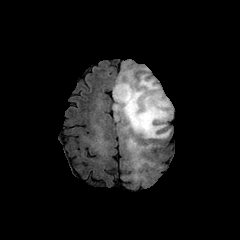
FLAIR MR.
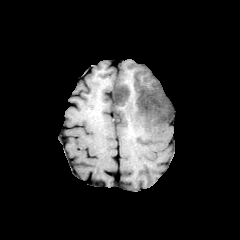
T1-weighted MRI.
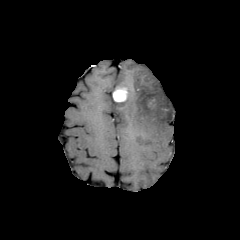
Post-contrast T1-weighted MR.
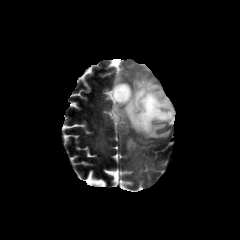
T2-weighted MR image.
Head; 240x240
Non-enhancing tumor core: (left=118, top=78, right=171, bottom=119), (left=114, top=101, right=123, bottom=121).
Edema: (left=112, top=76, right=173, bottom=151), (left=112, top=66, right=149, bottom=91).
Enhancing tumor: (left=113, top=86, right=128, bottom=102).